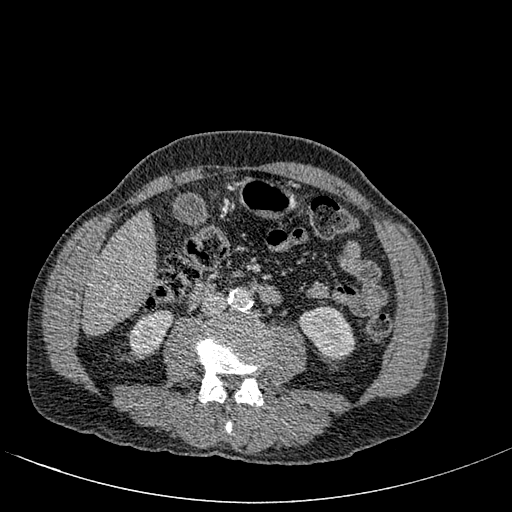

CT image; Image size 512x512

Liver = 82 211 154 333.
Kidney = 299 307 354 358, 130 310 172 357.